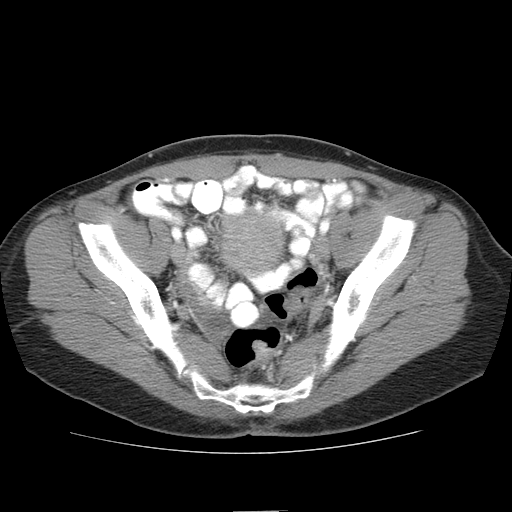

512x512; CT
{
  "colon_tumor": [
    "<box>252,340,271,359</box>"
  ]
}